Slice 34 of 42. Medial temporal lobe. MRI slice.

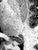
{
  "posterior_hippocampus": [
    "box(13, 39, 22, 43)"
  ]
}